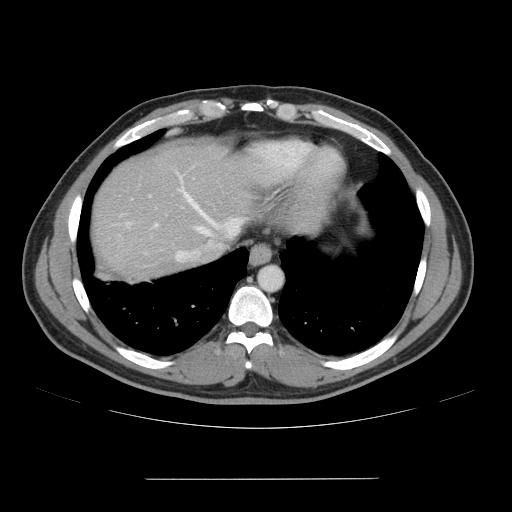

512x512, Abdomen, CT image

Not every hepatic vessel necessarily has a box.
hepatic_vessel:
  - {"x1": 179, "y1": 186, "x2": 218, "y2": 227}
  - {"x1": 125, "y1": 222, "x2": 131, "y2": 227}
  - {"x1": 153, "y1": 223, "x2": 158, "y2": 227}
  - {"x1": 196, "y1": 226, "x2": 210, "y2": 235}
  - {"x1": 176, "y1": 171, "x2": 182, "y2": 181}